FLAIR MR image.
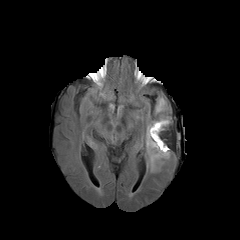
T1-weighted MR.
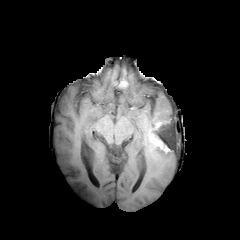
Post-contrast T1-weighted MR image.
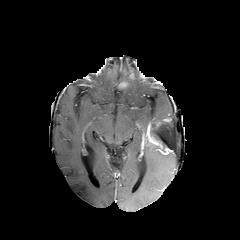
T2-weighted MRI.
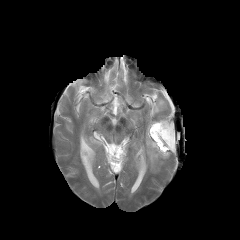
Brain
edema:
  - <box>161,117,173,129</box>
  - <box>144,98,170,172</box>
  - <box>100,88,112,100</box>
enhancing_tumor:
  - <box>147,124,169,155</box>
non-enhancing_tumor_core:
  - <box>151,122,173,152</box>